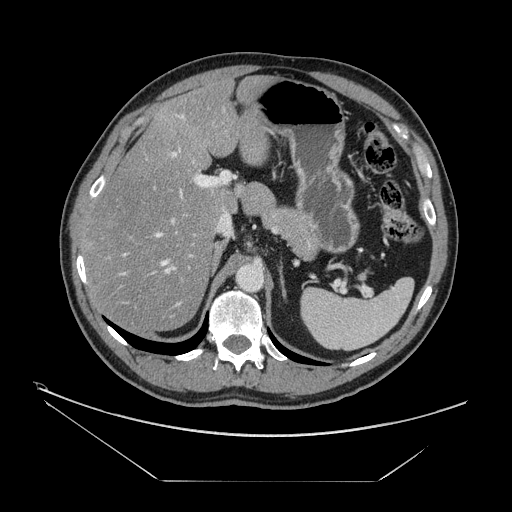

Computed tomography; Liver; 512x512 px
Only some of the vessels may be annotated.
4 hepatic vessel regions are located at [162,261,166,264], [166,267,174,271], [172,153,175,155], [157,234,160,235].